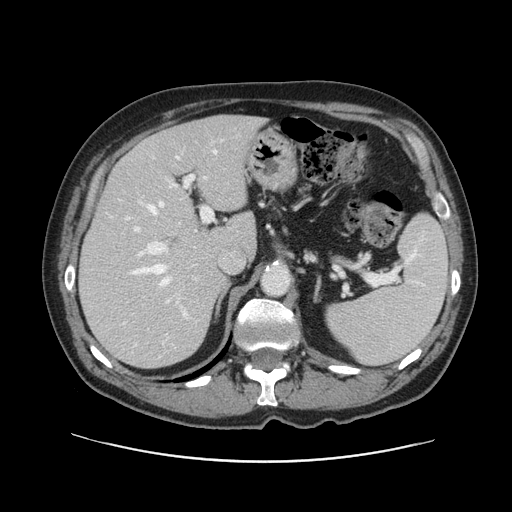 CT | 512x512

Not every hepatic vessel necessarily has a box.
13 hepatic vessel regions are bounded by bbox(166, 300, 169, 303); bbox(160, 278, 169, 285); bbox(214, 150, 216, 153); bbox(125, 217, 129, 219); bbox(182, 309, 186, 316); bbox(148, 242, 167, 254); bbox(134, 227, 138, 230); bbox(132, 265, 164, 273); bbox(138, 252, 143, 255); bbox(159, 202, 162, 205); bbox(170, 182, 175, 186); bbox(176, 156, 179, 158); bbox(147, 205, 156, 214).